Slice index 443. Computed tomography.

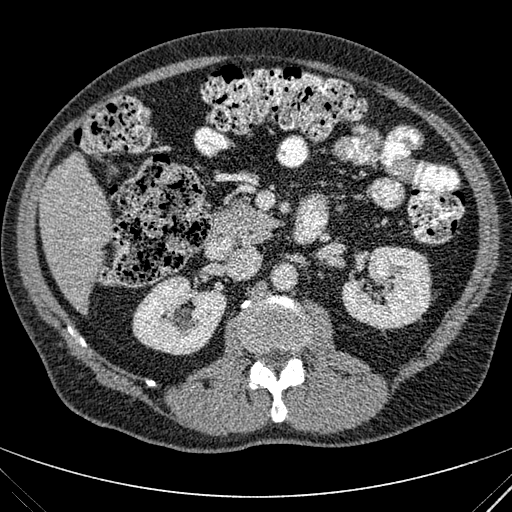

Kidney = l=356, t=251, r=368, b=271; l=342, t=247, r=430, b=328; l=133, t=277, r=225, b=354.
Liver = l=39, t=154, r=111, b=312.